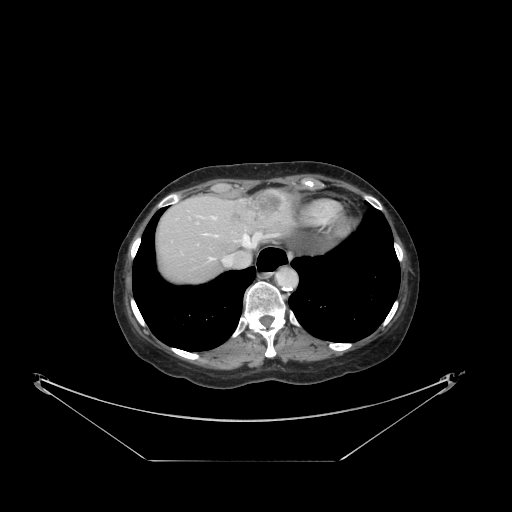

Liver, CT image, 512x512 px
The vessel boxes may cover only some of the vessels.
<segmentation>
  <hepatic_vessel>box(223, 252, 249, 266); box(208, 257, 213, 260); box(206, 215, 217, 220); box(232, 232, 261, 248); box(200, 233, 218, 237)</hepatic_vessel>
  <liver_tumor>box(226, 194, 279, 225)</liver_tumor>
</segmentation>